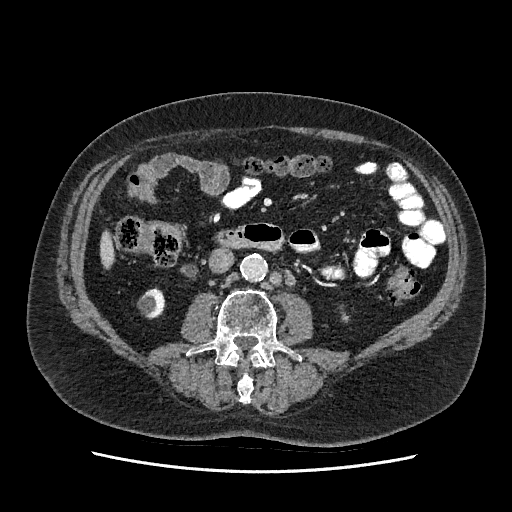 Image size 512x512. CT image.
The kidney is at 149:290:163:316. The liver lies within 102:233:113:266.